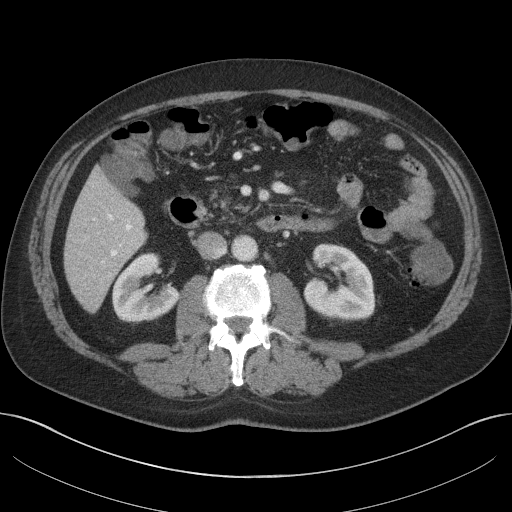 Liver, CT slice
Annotated regions:
- liver: x1=63 y1=167 x2=148 y2=309
- kidney: x1=113 y1=254 x2=178 y2=320, x1=305 y1=245 x2=373 y2=317